38x50, Slice 7/38, MR image
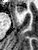
The anterior hippocampus lies within x1=16, y1=6, x2=24, y2=12.